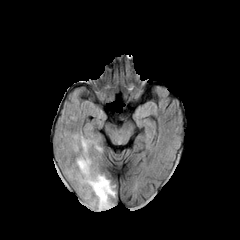
FLAIR magnetic resonance.
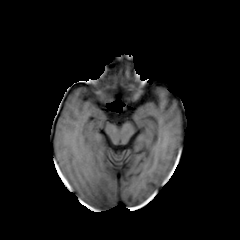
T1-weighted MRI.
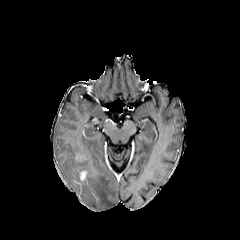
Post-contrast T1-weighted MR of the same slice.
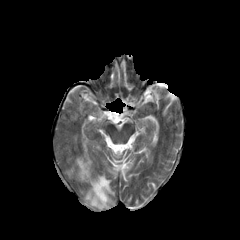
T2-weighted magnetic resonance of the same slice.
Brain.
The enhancing tumor appears at 79, 170, 87, 181. The edema lies within 70, 139, 115, 209.